CT scan slice, Slice 217/407

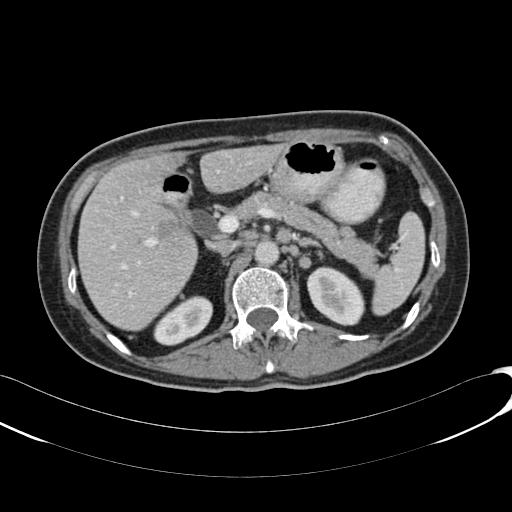

Kidney = box=[308, 268, 362, 324]; box=[155, 298, 211, 344].
Hepatic lesion = box=[158, 220, 174, 242].
Liver = box=[78, 152, 196, 328]; box=[201, 145, 283, 192].